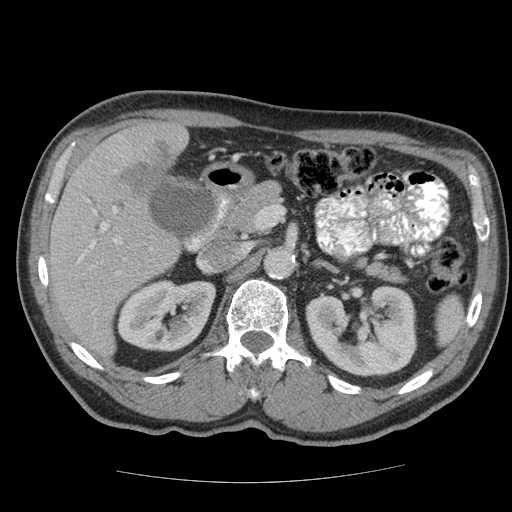

CT image. 512x512 px. Abdomen.

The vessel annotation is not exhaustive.
hepatic_vessel:
  - x1=116 y1=272 x2=119 y2=274
  - x1=90 y1=241 x2=94 y2=247
  - x1=93 y1=210 x2=94 y2=213
  - x1=112 y1=208 x2=116 y2=212
  - x1=100 y1=224 x2=106 y2=230
  - x1=77 y1=255 x2=83 y2=263
liver_tumor:
  - x1=123 y1=142 x2=175 y2=194